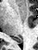 Medial temporal lobe | Magnetic resonance
Posterior hippocampus: bounding box x1=13 y1=39 x2=22 y2=43.